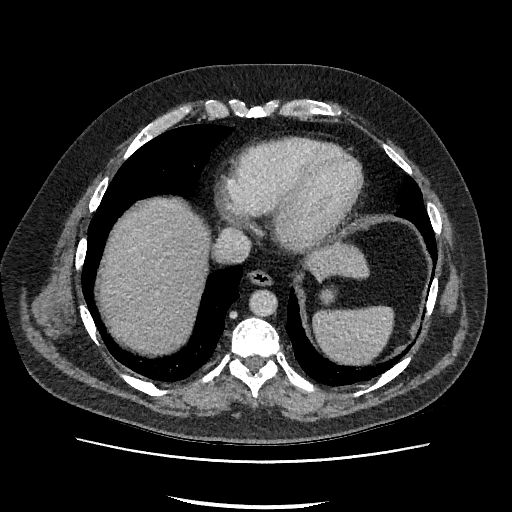

CT slice. Image size 512x512.
2 liver regions are located at <box>308,247,367,281</box>, <box>100,199,208,352</box>.